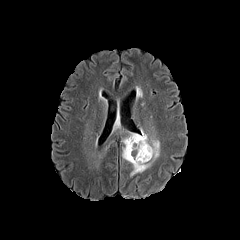
FLAIR MRI.
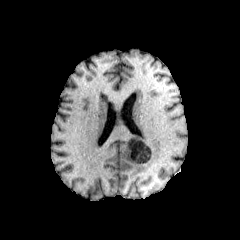
T1-weighted MR.
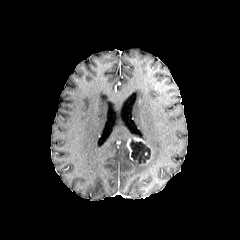
Post-contrast T1-weighted MRI.
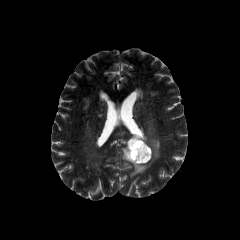
T2-weighted magnetic resonance.
Brain
Segmented structures:
- non-enhancing tumor core: <box>128,137,150,164</box>
- edema: <box>116,102,120,126</box>, <box>122,127,160,177</box>
- enhancing tumor: <box>126,138,132,160</box>